MR image | Field of view 33x53 mm | Slice 19 of 28 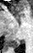 Annotated regions:
* posterior hippocampus: [x1=8, y1=40, x2=19, y2=47]